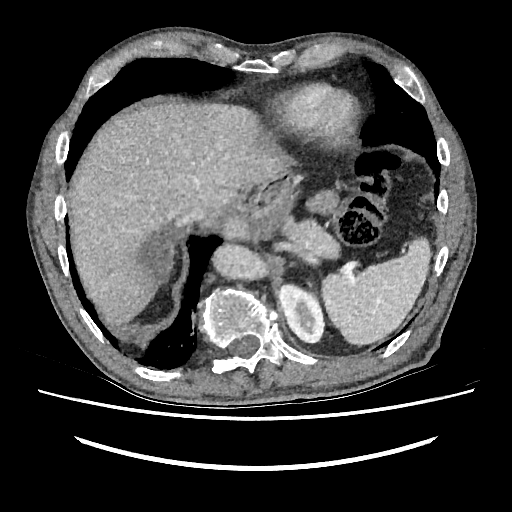 Abdomen, CT scan slice
liver:
  - bbox(70, 103, 289, 327)
kidney:
  - bbox(279, 285, 323, 342)
liver_lesion:
  - bbox(247, 130, 278, 157)
  - bbox(125, 221, 177, 293)